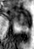

Medial temporal lobe; MRI slice
posterior_hippocampus:
  - <box>19,24,28,26</box>
anterior_hippocampus:
  - <box>10,10,30,23</box>